CT slice, 512x512 px, Slice index 162
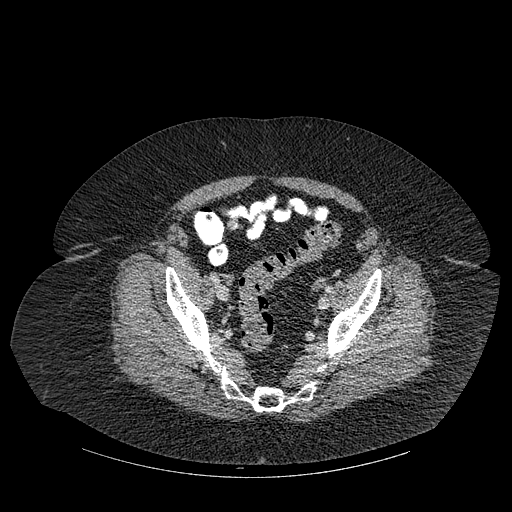
<segmentation>
  <bone>l=317, t=363, r=326, b=371; l=320, t=269, r=381, b=358; l=166, t=267, r=315, b=411</bone>
</segmentation>